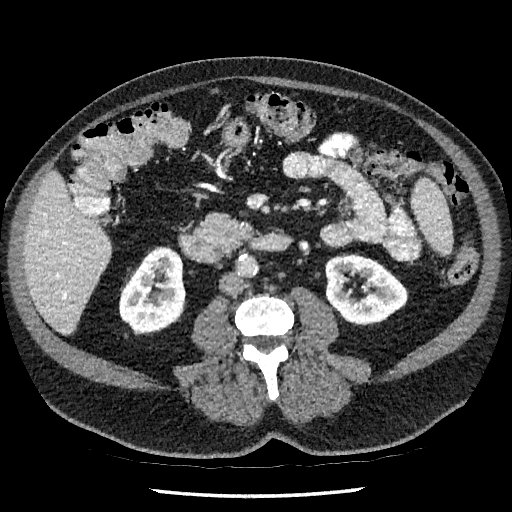
CT slice; Liver
Segmented structures:
- kidney: <bbox>120, 250, 184, 332</bbox>, <bbox>326, 255, 406, 323</bbox>
- liver: <bbox>24, 170, 110, 334</bbox>